CT scan slice, Liver 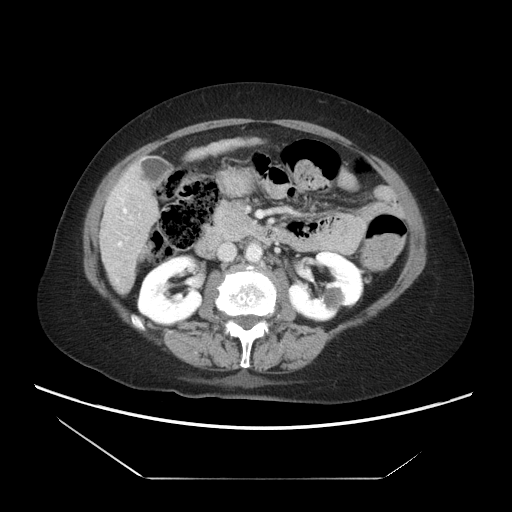 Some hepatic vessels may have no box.
4 hepatic vessel regions are bounded by box=[123, 209, 126, 212]; box=[118, 197, 123, 201]; box=[130, 216, 131, 217]; box=[118, 242, 121, 245].